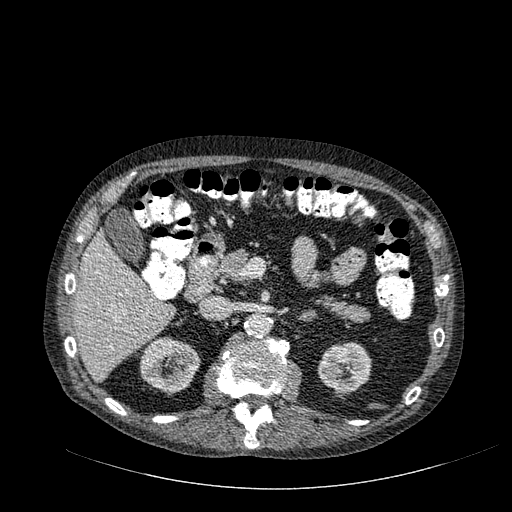

CT scan slice. 512x512 px.
Liver = (left=74, top=232, right=173, bottom=380).
Kidney = (left=317, top=342, right=371, bottom=393), (left=140, top=337, right=200, bottom=394).